Slice 62 of 155 | Head
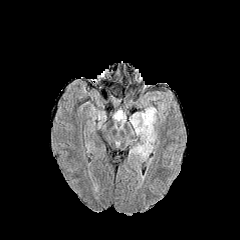
FLAIR MR.
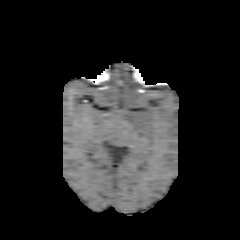
T1-weighted MR image.
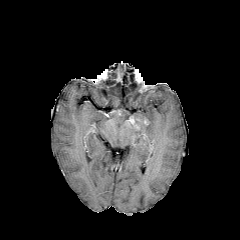
Same slice, post-contrast T1-weighted MRI.
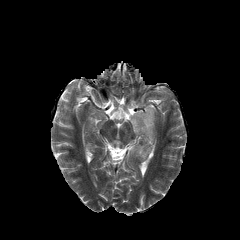
T2-weighted MRI of the same slice.
Enhancing tumor — l=128, t=113, r=150, b=136.
Edema — l=129, t=102, r=166, b=162; l=112, t=109, r=126, b=132.